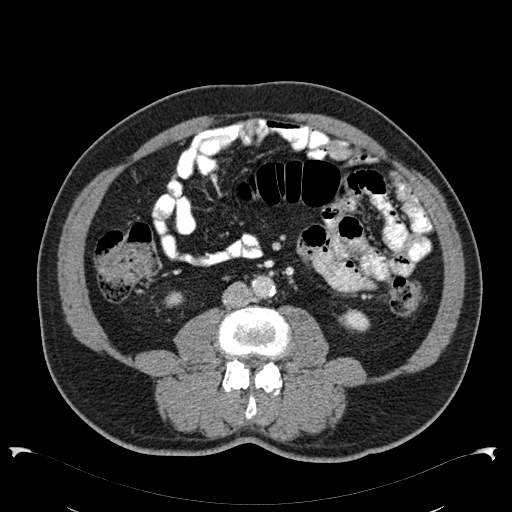
Computed tomography
kidney:
  - region(166, 292, 182, 306)
  - region(339, 309, 369, 330)